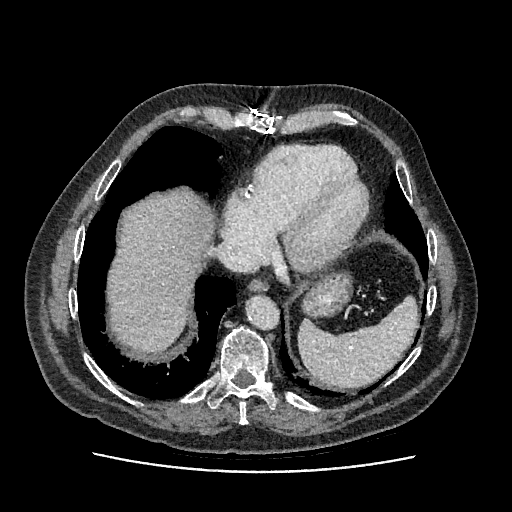 CT image
Segmented structures:
- liver: bbox(108, 193, 210, 351)